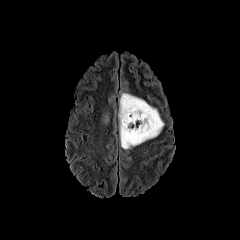
FLAIR MR image.
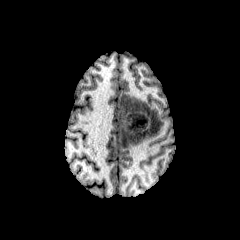
Same slice, T1-weighted MRI.
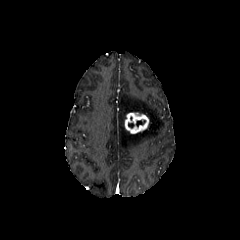
Post-contrast T1-weighted MRI.
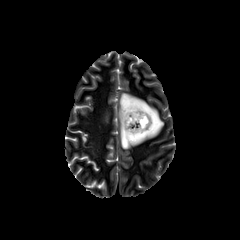
T2-weighted magnetic resonance of the same slice.
240x240 px, Head
Edema = 118, 93, 164, 148.
Enhancing tumor = 124, 111, 151, 134.